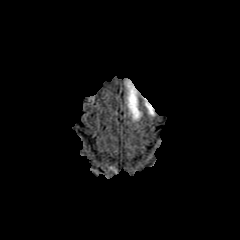
FLAIR magnetic resonance.
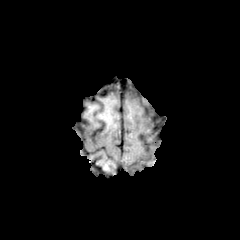
T1-weighted MRI.
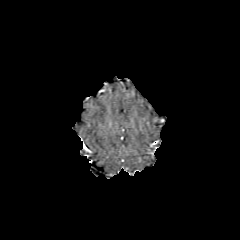
Post-contrast T1-weighted MR image.
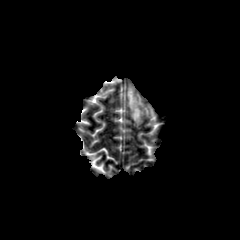
T2-weighted magnetic resonance.
Brain
Edema: bounding box 128:83:139:118.